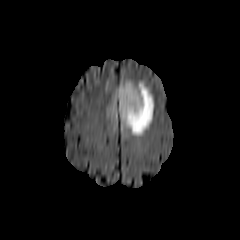
FLAIR MRI.
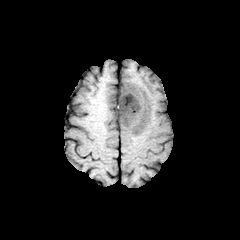
T1-weighted MR image of the same slice.
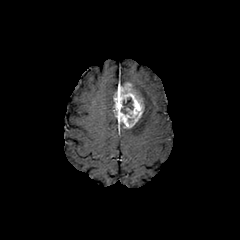
Post-contrast T1-weighted MR image of the same slice.
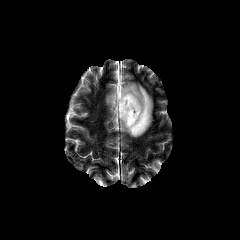
Same slice, T2-weighted MR.
Head
<segmentation>
  <non-enhancing_tumor_core><bbox>123, 98, 133, 109</bbox></non-enhancing_tumor_core>
  <enhancing_tumor><bbox>113, 82, 144, 128</bbox></enhancing_tumor>
  <edema><bbox>121, 78, 153, 136</bbox></edema>
</segmentation>